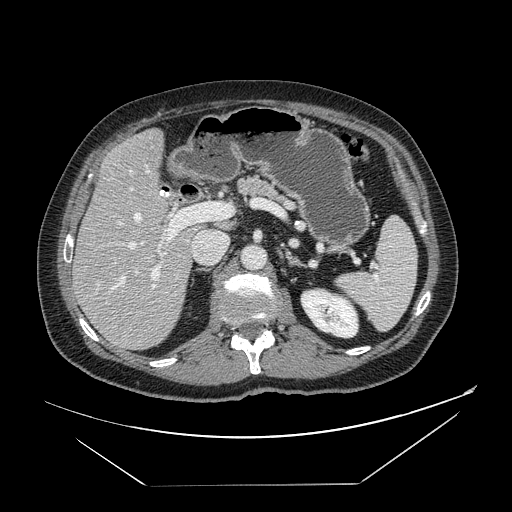

CT; 512x512
{
  "pancreas": [
    "236:176:286:202"
  ]
}